CT slice
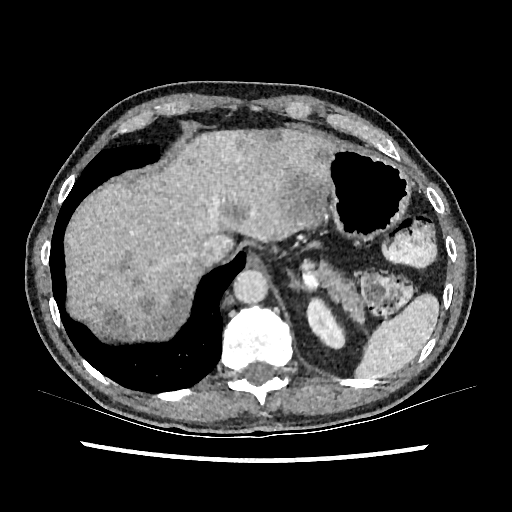

hepatic_lesion:
  - 88, 288, 190, 339
  - 132, 276, 149, 291
  - 315, 148, 329, 162
  - 186, 158, 195, 165
  - 222, 203, 250, 224
  - 113, 250, 131, 272
  - 234, 131, 281, 154
  - 280, 170, 329, 226
kidney:
  - 308, 299, 344, 347
liver:
  - 68, 130, 331, 330